FLAIR MR.
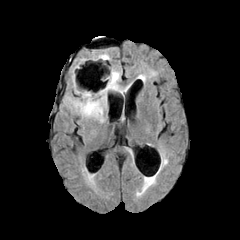
T1-weighted MR.
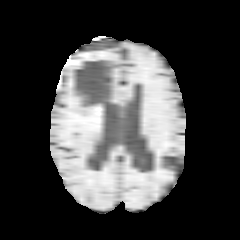
Post-contrast T1-weighted MR.
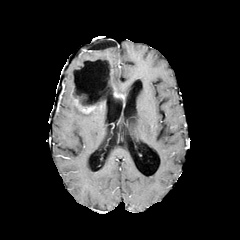
T2-weighted magnetic resonance.
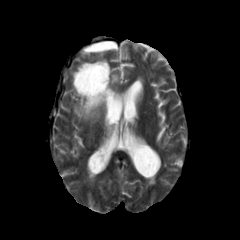
Image size 240x240
The enhancing tumor lies within [78, 106, 94, 112]. 2 edema regions appear at [98, 49, 129, 93], [65, 74, 107, 121]. The non-enhancing tumor core is bounded by [74, 64, 115, 107].